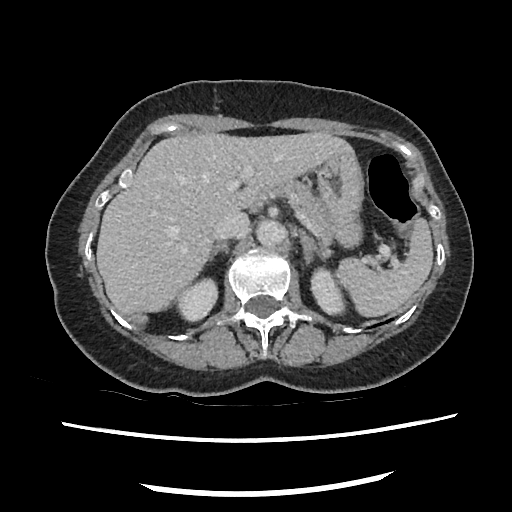

Abdomen; Image size 512x512; CT image
pancreas:
  - bbox=[277, 183, 335, 237]